FLAIR magnetic resonance.
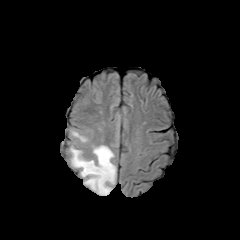
T1-weighted MR.
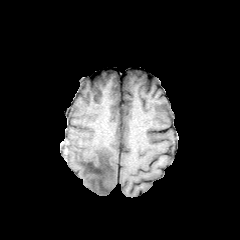
Post-contrast T1-weighted MR.
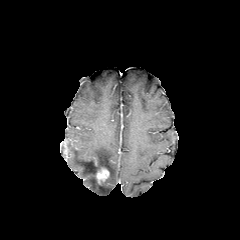
T2-weighted MR.
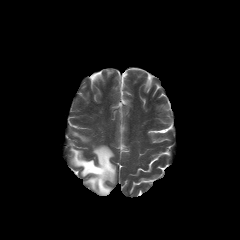
Brain.
The enhancing tumor is at left=95, top=168, right=109, bottom=184. 2 edema regions are located at left=69, top=142, right=116, bottom=195; left=71, top=131, right=88, bottom=143. 2 non-enhancing tumor core regions are located at left=98, top=183, right=108, bottom=192; left=83, top=159, right=112, bottom=175.